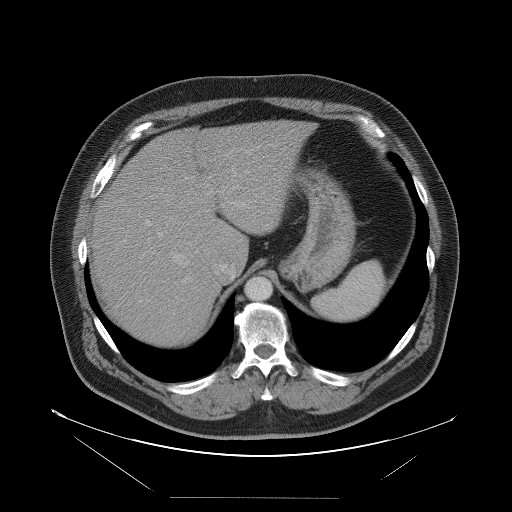
512x512 px | Liver | CT image
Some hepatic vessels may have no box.
Hepatic vessel — left=211, top=189, right=212, bottom=192; left=145, top=220, right=150, bottom=225; left=147, top=299, right=149, bottom=301; left=221, top=264, right=224, bottom=265; left=174, top=255, right=182, bottom=263; left=158, top=233, right=161, bottom=237.